CT slice, 512x512, Slice 78 of 81, Liver 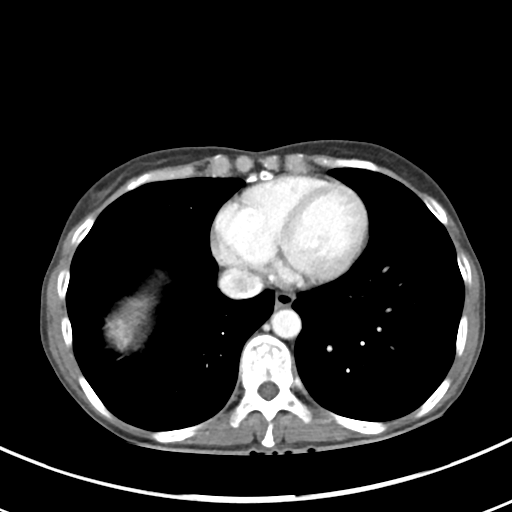 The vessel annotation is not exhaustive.
The liver tumor lies within <bbox>112, 322, 129, 343</bbox>.